FLAIR MR image.
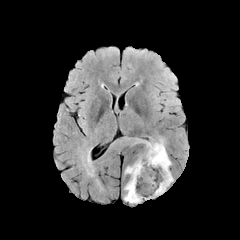
T1-weighted MRI.
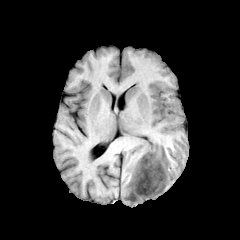
Post-contrast T1-weighted MRI.
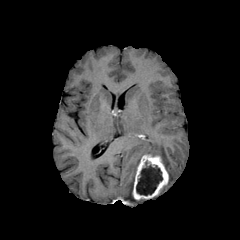
T2-weighted MR.
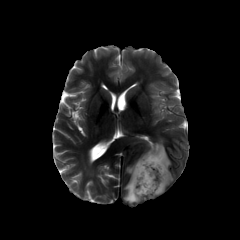
Image size 240x240
enhancing tumor: 132,154,169,200 | non-enhancing tumor core: 136,165,162,195 | edema: 124,158,143,203; 142,139,173,194